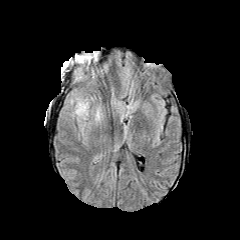
FLAIR magnetic resonance.
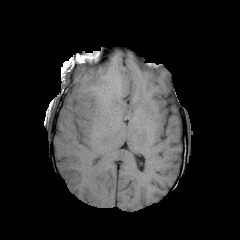
T1-weighted MR of the same slice.
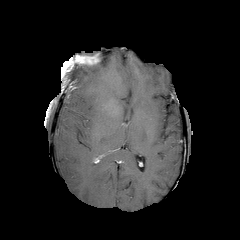
Post-contrast T1-weighted MR image of the same slice.
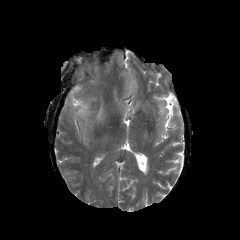
T2-weighted MR image of the same slice.
Brain. 240x240.
enhancing tumor: {"x1": 104, "y1": 98, "x2": 122, "y2": 116} | edema: {"x1": 75, "y1": 98, "x2": 88, "y2": 115}